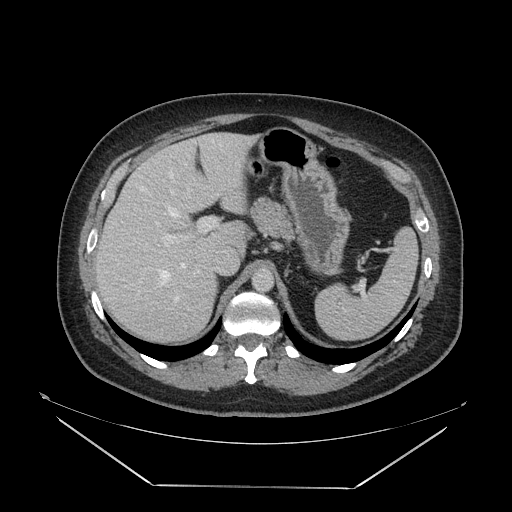

CT scan slice
Findings:
• pancreas: (x1=252, y1=199, x2=293, y2=239)